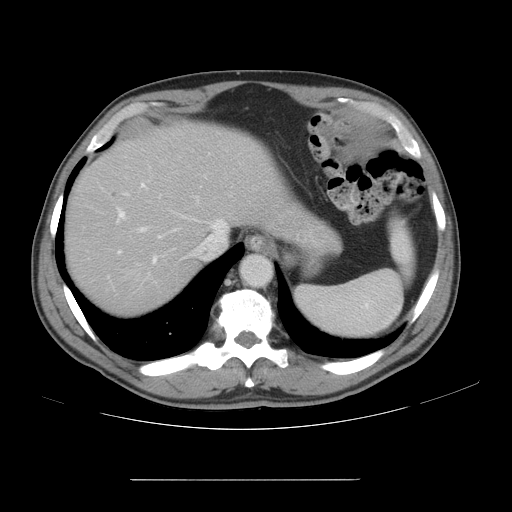
512x512, CT slice, Abdomen
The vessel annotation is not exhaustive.
Hepatic vessel: bounding box box(196, 196, 198, 202); box(181, 215, 197, 220); box(102, 188, 103, 190); box(158, 233, 167, 237); box(211, 220, 223, 226); box(117, 207, 124, 221); box(148, 273, 149, 276); box(118, 251, 121, 253); box(168, 229, 176, 232); box(124, 192, 127, 194); box(141, 183, 146, 188); box(152, 255, 156, 262).